FLAIR magnetic resonance.
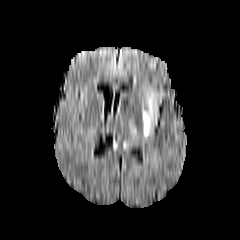
T1-weighted magnetic resonance.
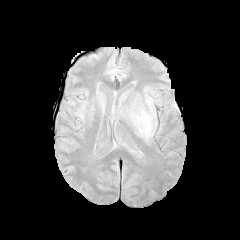
Post-contrast T1-weighted MRI.
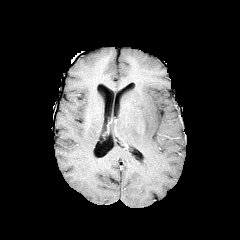
T2-weighted MRI.
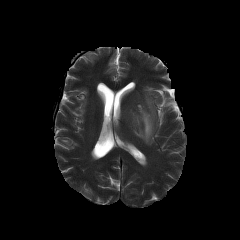
Head
edema:
  - box=[140, 98, 156, 140]